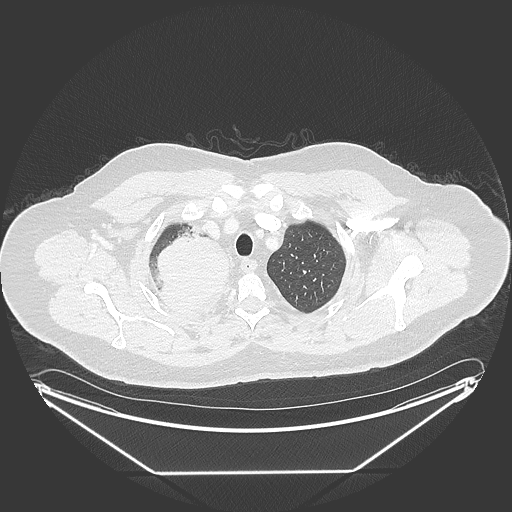
Computed tomography. Thorax.

The lung tumor is at <box>149,223,227,312</box>.